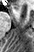

Magnetic resonance, Medial temporal lobe
anterior_hippocampus:
  - (x1=14, y1=5, x2=17, y2=9)